CT slice, 512x512
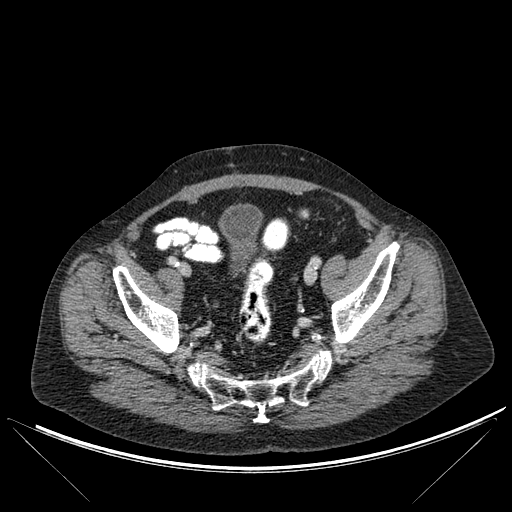 bone: bbox=[331, 242, 399, 347]; bbox=[188, 350, 331, 422]; bbox=[113, 266, 179, 352]